FLAIR MR.
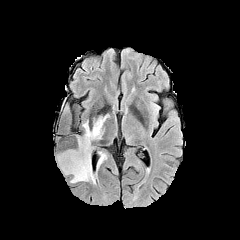
T1-weighted MR.
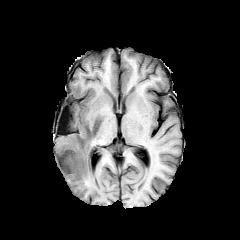
Post-contrast T1-weighted MR.
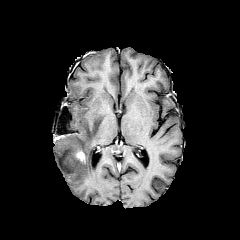
T2-weighted MR image.
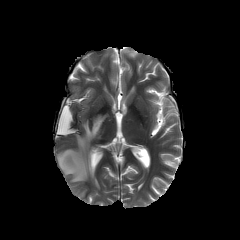
240x240
<segmentation>
  <enhancing_tumor>[75,150,85,161]</enhancing_tumor>
  <edema>[97,151,105,168], [58,114,108,184]</edema>
  <non-enhancing_tumor_core>[68,150,87,163]</non-enhancing_tumor_core>
</segmentation>